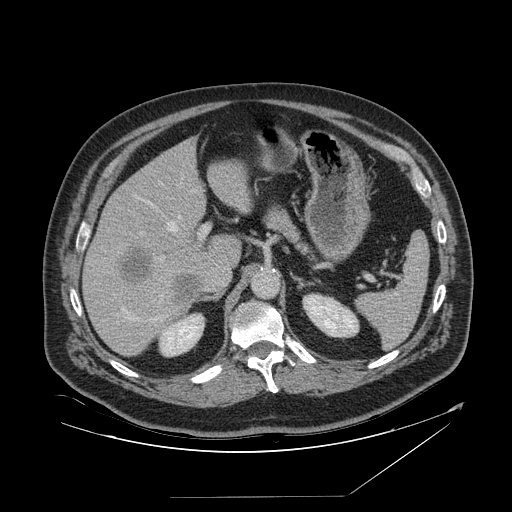 512x512 | CT
• spleen: [x1=355, y1=233, x2=429, y2=348]